240x240 | Slice index 109 | Image width 240 mm
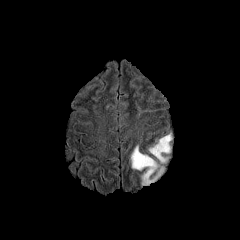
FLAIR MR image.
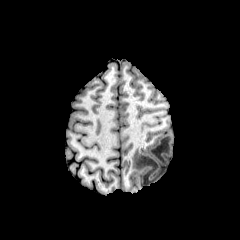
Same slice, T1-weighted MR.
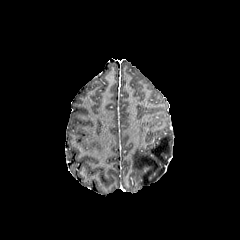
Post-contrast T1-weighted magnetic resonance.
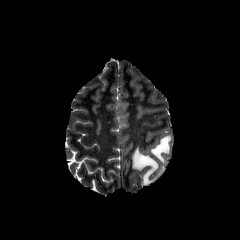
Same slice, T2-weighted MR.
Edema: bounding box x1=149, y1=133, x2=171, y2=162; x1=131, y1=146, x2=163, y2=185.